Brain, Slice 100/155
FLAIR MR image.
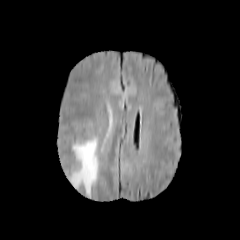
T1-weighted magnetic resonance.
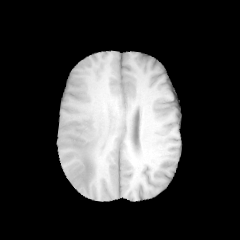
Post-contrast T1-weighted magnetic resonance.
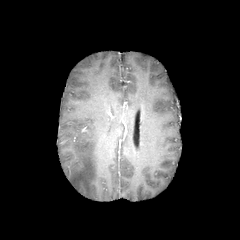
T2-weighted MR.
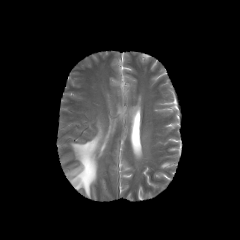
{
  "edema": [
    "left=69, top=126, right=104, bottom=196"
  ]
}